CT | Image width 440 mm | Liver | Slice 61/99 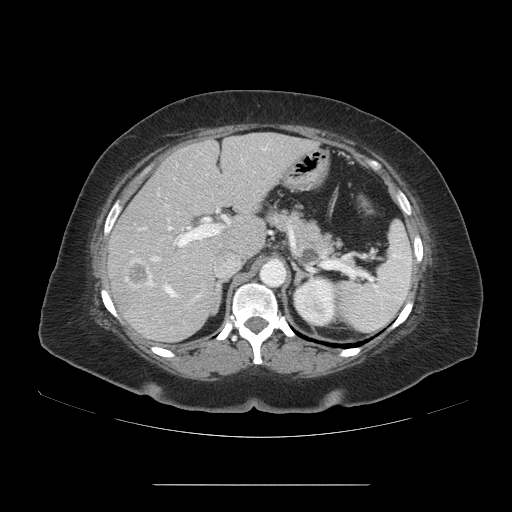 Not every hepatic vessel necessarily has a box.
<segmentation>
  <liver_tumor>125,258,152,287</liver_tumor>
  <hepatic_vessel>167,225,172,230; 217,209,218,212; 141,228,143,229; 214,255,239,276; 151,256,158,261; 164,286,174,297; 151,283,153,285; 174,216,230,247</hepatic_vessel>
</segmentation>